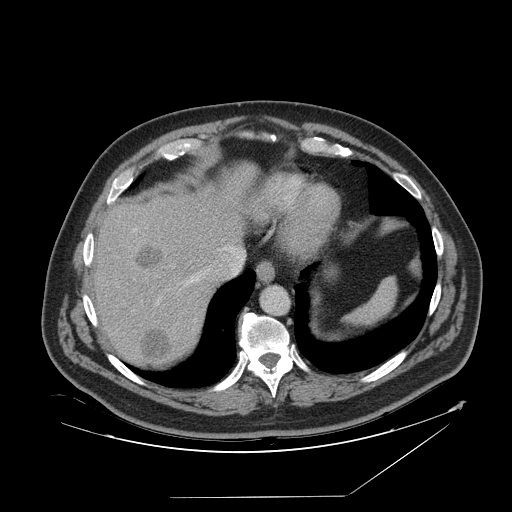 CT
Spleen = (345,277,397,325).